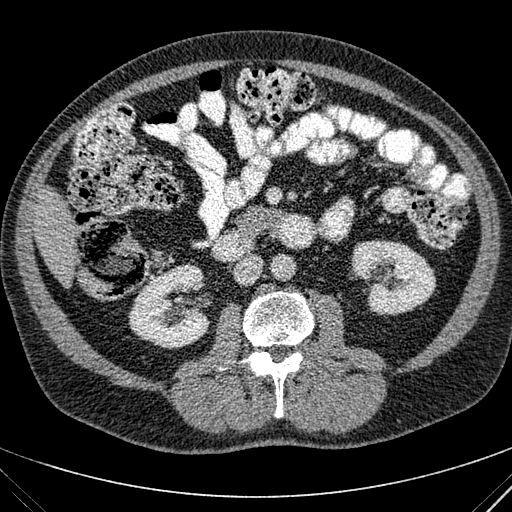
Liver, CT image, 512x512 px
<segmentation>
  <kidney>left=129, top=264, right=209, bottom=348; left=352, top=241, right=435, bottom=314</kidney>
  <liver>left=35, top=186, right=76, bottom=285</liver>
</segmentation>